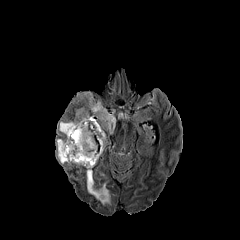
FLAIR MR image.
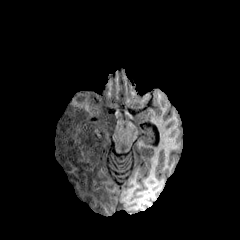
Same slice, T1-weighted magnetic resonance.
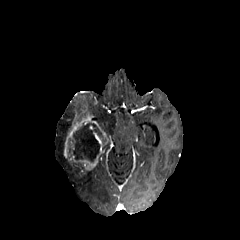
Post-contrast T1-weighted MR of the same slice.
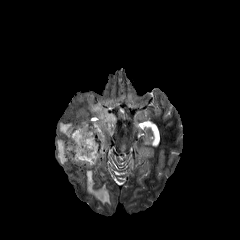
T2-weighted magnetic resonance of the same slice.
{"non-enhancing_tumor_core": ["60 101 81 127", "73 123 101 161"], "enhancing_tumor": ["63 95 108 172"], "edema": ["56 120 69 136", "88 91 116 130", "55 137 70 166", "86 170 110 204"]}